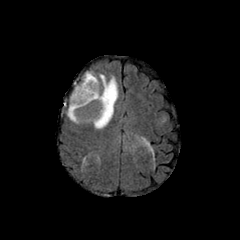
FLAIR MR.
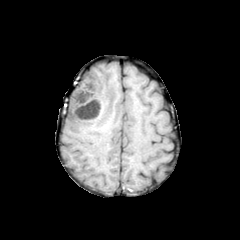
T1-weighted MR.
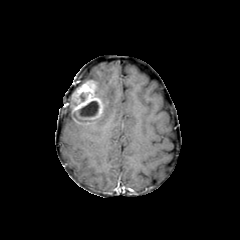
Same slice, post-contrast T1-weighted magnetic resonance.
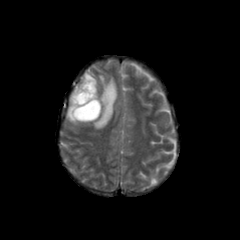
T2-weighted magnetic resonance.
Brain
{
  "non-enhancing_tumor_core": [
    "77 93 88 103",
    "70 101 99 121"
  ],
  "enhancing_tumor": [
    "71 80 102 117"
  ],
  "edema": [
    "67 72 117 128"
  ]
}